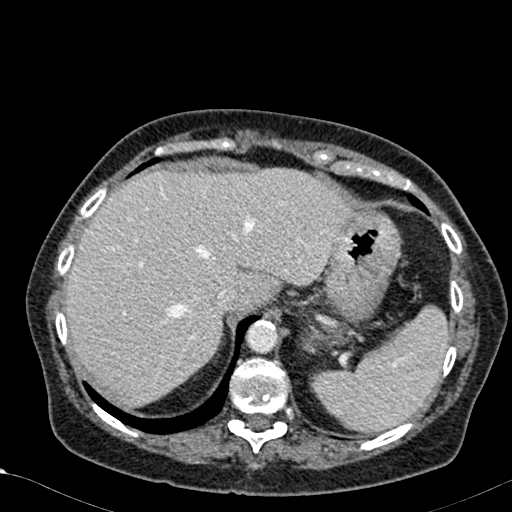
Computed tomography

The liver is bounded by rect(67, 169, 347, 404).